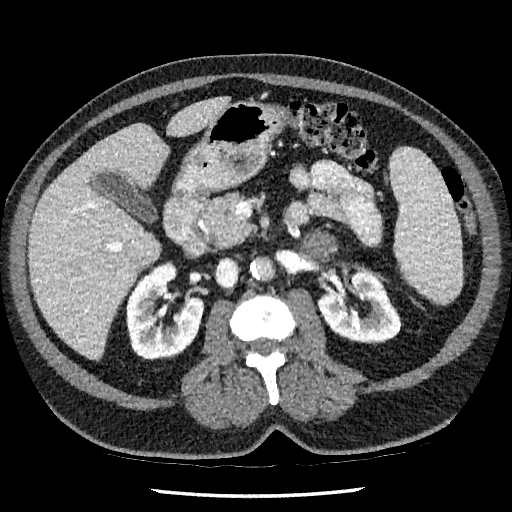

Liver. CT.
Annotated regions:
• kidney: [x1=318, y1=272, x2=400, y2=341], [x1=127, y1=264, x2=202, y2=358]
• liver: [x1=29, y1=124, x2=168, y2=358], [x1=167, y1=97, x2=228, y2=136]